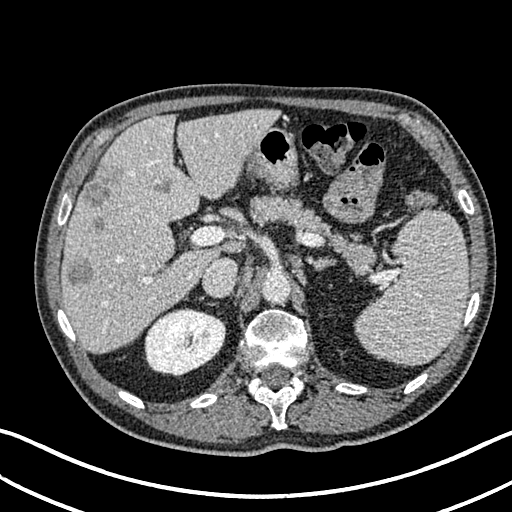 CT image

The kidney appears at region(146, 310, 224, 374). 4 hepatic lesion regions are located at region(85, 170, 120, 205); region(94, 217, 105, 229); region(153, 178, 171, 193); region(66, 261, 92, 284). The liver lies within region(62, 110, 277, 351).